CT, Slice 244/605, 512x512, Abdomen
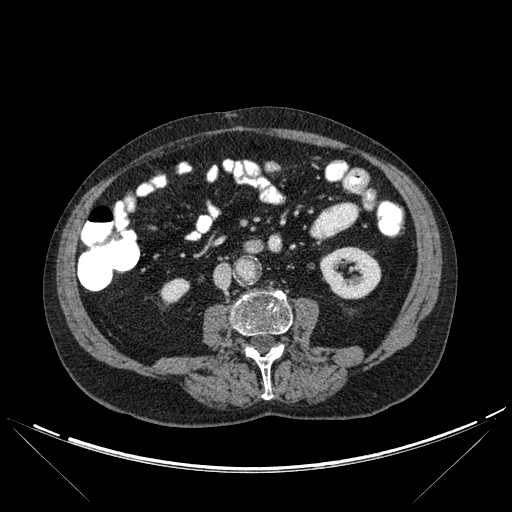

{
  "kidney": [
    "x1=161 y1=279 x2=188 y2=302",
    "x1=320 y1=247 x2=380 y2=298"
  ],
  "bone": [
    "x1=231 y1=291 x2=292 y2=335",
    "x1=245 y1=344 x2=283 y2=399"
  ]
}